FLAIR MR image.
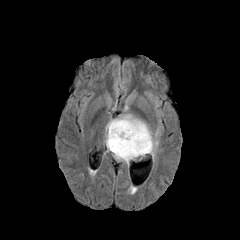
T1-weighted MR image.
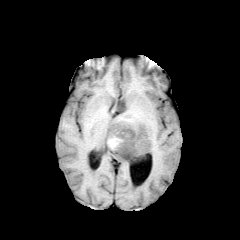
Post-contrast T1-weighted MRI.
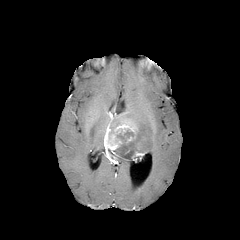
T2-weighted MR image.
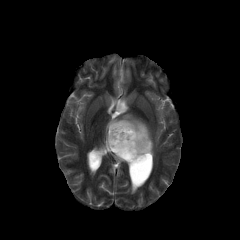
Brain
Edema at region(108, 97, 159, 161); region(104, 149, 130, 166).
Non-enhancing tumor core at region(113, 126, 149, 160).
Enhancing tumor at region(104, 118, 138, 156).